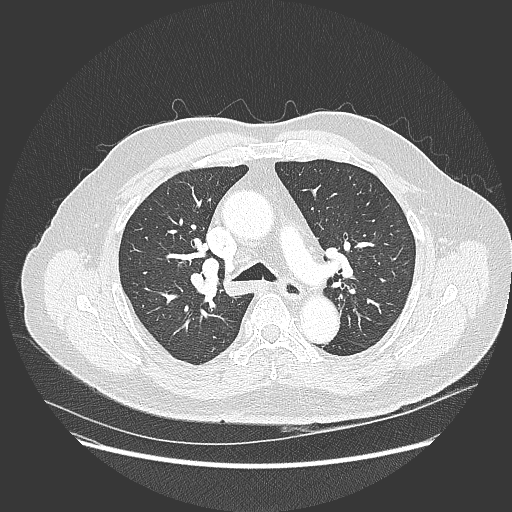 512x512. Computed tomography. Thorax.
The lung tumor is at 335, 235, 342, 243.